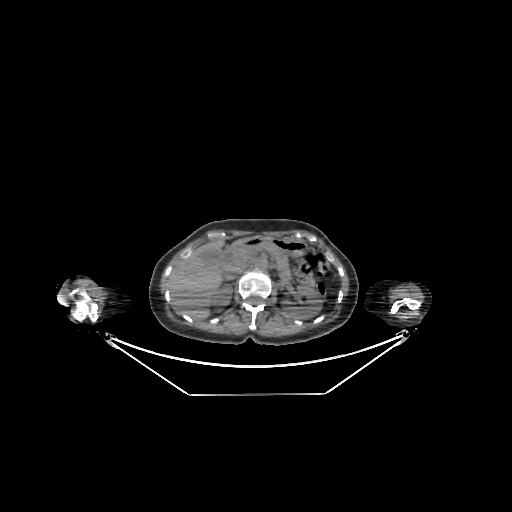 Abdomen | CT
kidney: 211, 284, 234, 309; 280, 284, 322, 320 | liver: 162, 240, 251, 320